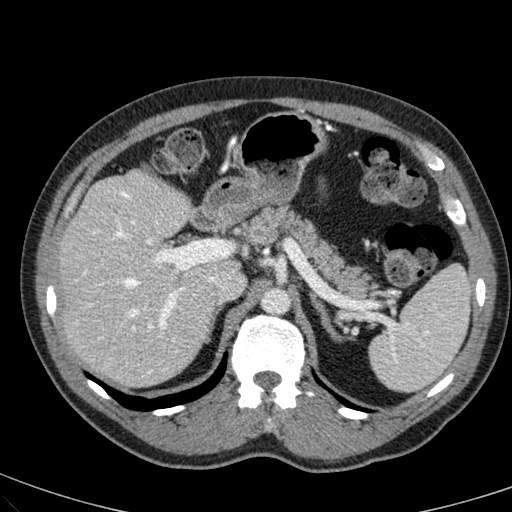 CT scan slice

* liver: (59,171,231,386)